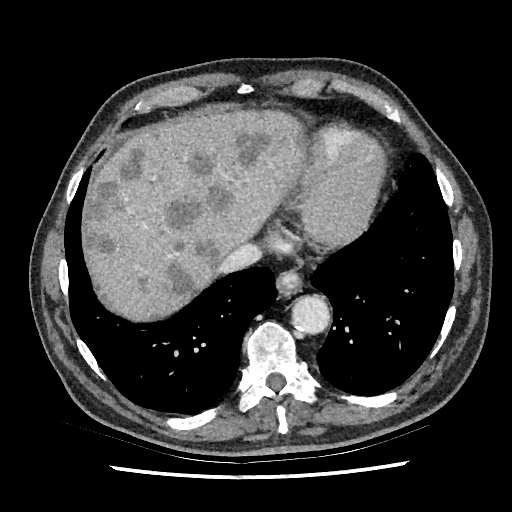

CT image

focal_liver_lesion:
  - l=149, t=311, r=160, b=318
  - l=195, t=240, r=221, b=270
  - l=278, t=136, r=287, b=147
  - l=235, t=132, r=273, b=166
  - l=163, t=263, r=194, b=295
  - l=84, t=180, r=126, b=252
  - l=150, t=131, r=160, b=140
  - l=163, t=182, r=233, b=229
  - l=119, t=148, r=146, b=181
  - l=137, t=274, r=148, b=293
  - l=174, t=242, r=183, b=251
  - l=294, t=128, r=303, b=154
  - l=190, t=150, r=212, b=176
liver:
  - l=87, t=110, r=303, b=318